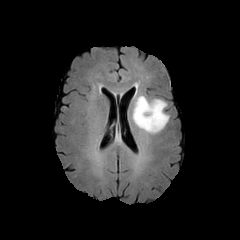
FLAIR MR image.
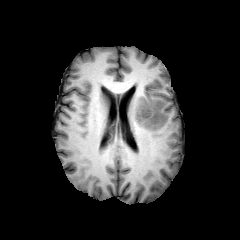
Same slice, T1-weighted magnetic resonance.
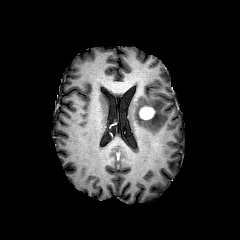
Post-contrast T1-weighted MR.
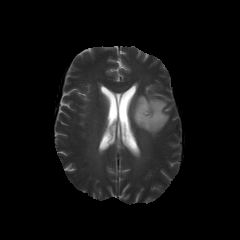
T2-weighted MR image of the same slice.
edema:
  - x1=132 y1=83 x2=169 y2=134
enhancing_tumor:
  - x1=138 y1=105 x2=155 y2=120